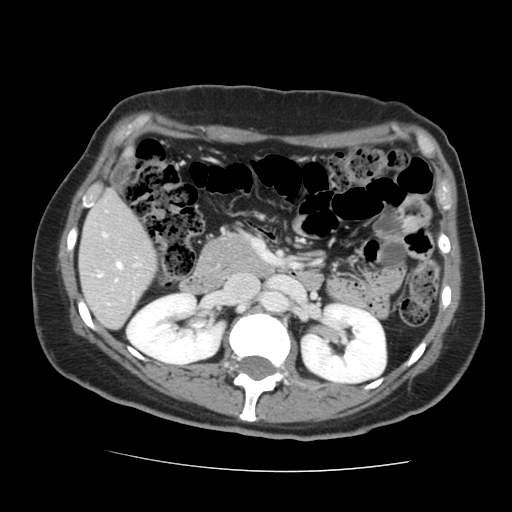 CT scan slice
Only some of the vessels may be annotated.
<segmentation>
  <hepatic_vessel>116 263 121 268, 135 264 137 265, 115 280 116 281, 103 234 105 236, 96 273 101 277</hepatic_vessel>
</segmentation>